Abdomen. Slice 51/96. CT. Field of view 352 mm wide, 2.50 mm slice spacing.
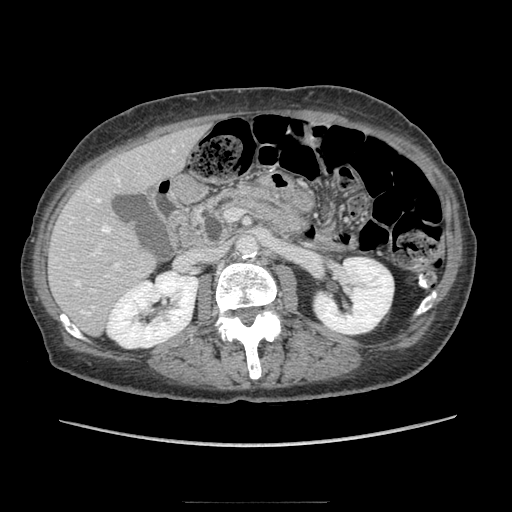 The pancreas is bounded by region(194, 183, 310, 245).